Slice 88/155; Image size 240x240
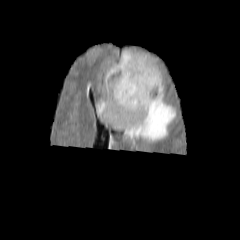
FLAIR MRI.
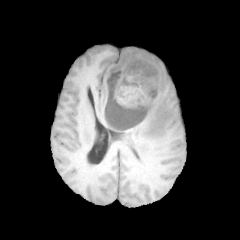
T1-weighted MR image of the same slice.
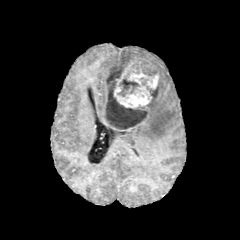
Post-contrast T1-weighted MR of the same slice.
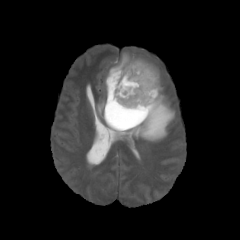
T2-weighted MR.
<segmentation>
  <non-enhancing_tumor_core>[x1=104, y1=56, x2=160, y2=128], [x1=117, y1=75, x2=140, y2=97]</non-enhancing_tumor_core>
  <enhancing_tumor>[x1=114, y1=63, x2=158, y2=107]</enhancing_tumor>
  <edema>[x1=122, y1=50, x2=159, y2=73], [x1=99, y1=82, x2=176, y2=145]</edema>
</segmentation>